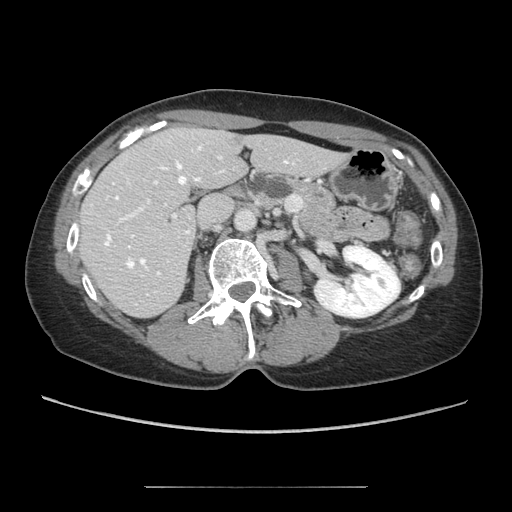
Abdomen; CT image

Pancreas: bounding box [240, 172, 337, 221].
Pancreatic tumor: bounding box [248, 172, 293, 198].